FLAIR MR.
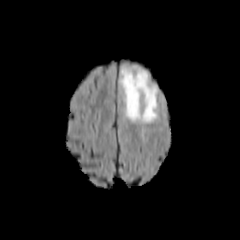
T1-weighted MRI.
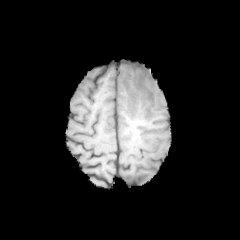
Post-contrast T1-weighted MR.
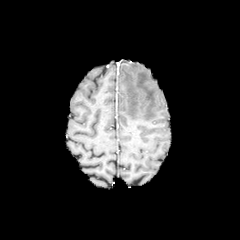
T2-weighted MRI.
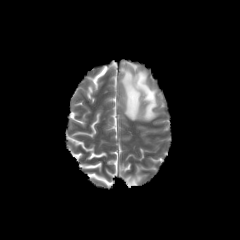
Head.
{"edema": ["region(119, 65, 158, 121)"]}